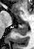
Image size 34x49; MRI

• posterior hippocampus: 15,23,27,35